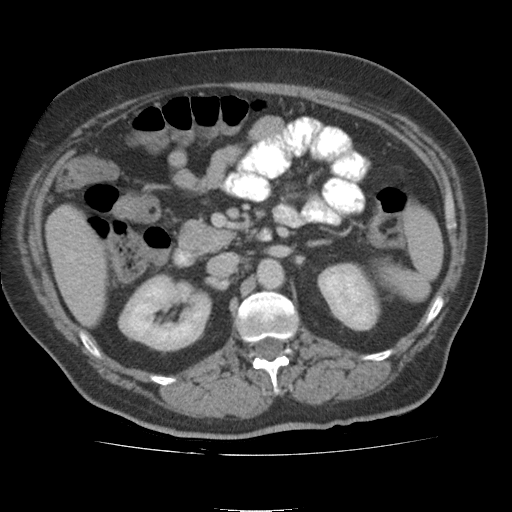
CT. The liver is bounded by [x1=47, y1=210, x2=107, y2=326]. 2 kidney regions are bounded by [x1=122, y1=278, x2=208, y2=347], [x1=321, y1=266, x2=375, y2=322].